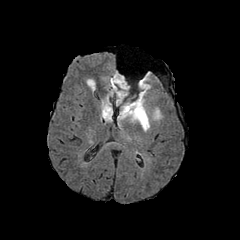
FLAIR magnetic resonance.
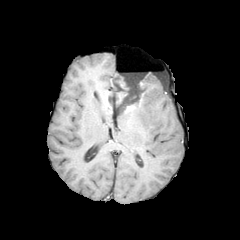
T1-weighted magnetic resonance of the same slice.
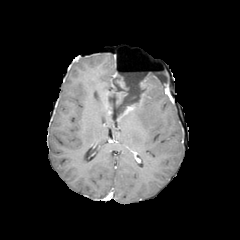
Post-contrast T1-weighted magnetic resonance of the same slice.
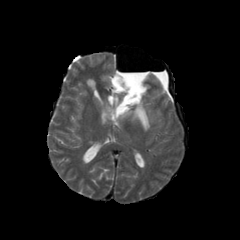
Same slice, T2-weighted MR image.
240x240
edema:
  - box(101, 74, 122, 121)
  - box(118, 74, 162, 131)
non-enhancing_tumor_core:
  - box(112, 74, 143, 114)
enhancing_tumor:
  - box(123, 105, 134, 115)